CT slice; 512x512 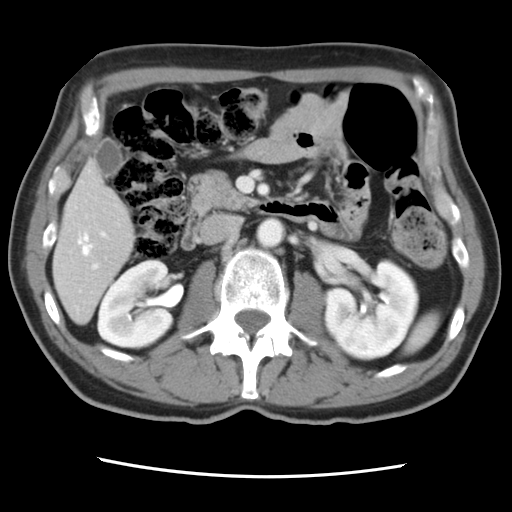 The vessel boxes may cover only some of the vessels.
3 hepatic vessel regions appear at 102:232:105:235, 93:264:97:267, 78:234:91:254.